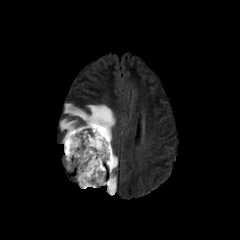
FLAIR magnetic resonance.
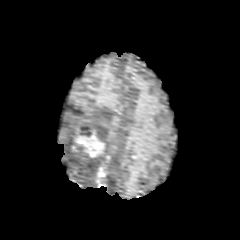
T1-weighted MRI of the same slice.
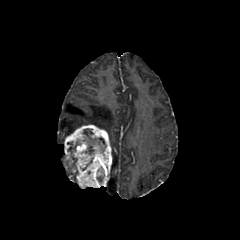
Same slice, post-contrast T1-weighted magnetic resonance.
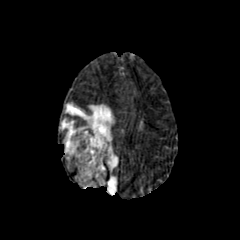
T2-weighted MRI of the same slice.
Head
{
  "edema": [
    "[107, 151, 117, 195]",
    "[60, 118, 77, 135]",
    "[64, 103, 115, 141]"
  ],
  "enhancing_tumor": [
    "[62, 123, 112, 188]"
  ]
}